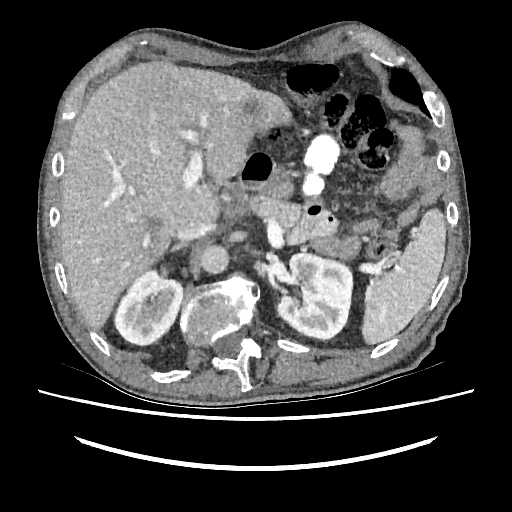 Image size 512x512; CT; Liver
Findings:
- hepatic lesion: [x1=247, y1=124, x2=260, y2=137], [x1=245, y1=100, x2=259, y2=114], [x1=145, y1=218, x2=160, y2=242]
- liver: [x1=60, y1=62, x2=291, y2=328]
- kidney: [x1=273, y1=253, x2=352, y2=338], [x1=115, y1=271, x2=182, y2=344]